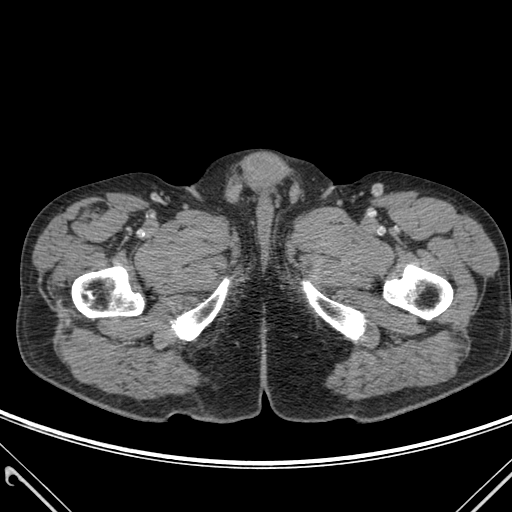
512x512 | CT image
bone: bbox(72, 266, 143, 317); bbox(384, 265, 452, 319); bbox(303, 281, 364, 339); bbox(172, 279, 228, 340)